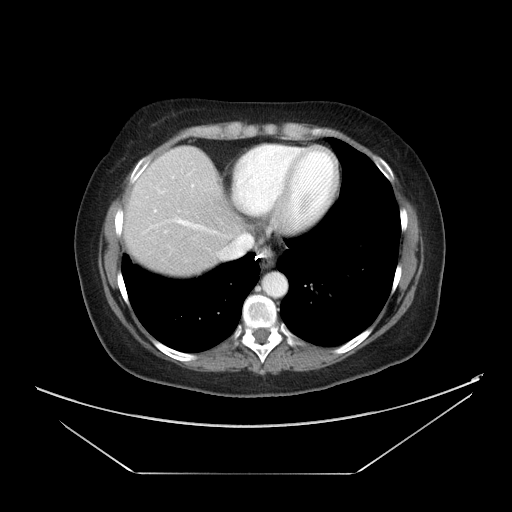

Liver | CT slice
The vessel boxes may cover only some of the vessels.
Hepatic vessel at l=177, t=219, r=204, b=228; l=158, t=190, r=162, b=193; l=155, t=210, r=156, b=211; l=240, t=234, r=248, b=243; l=192, t=184, r=193, b=186.